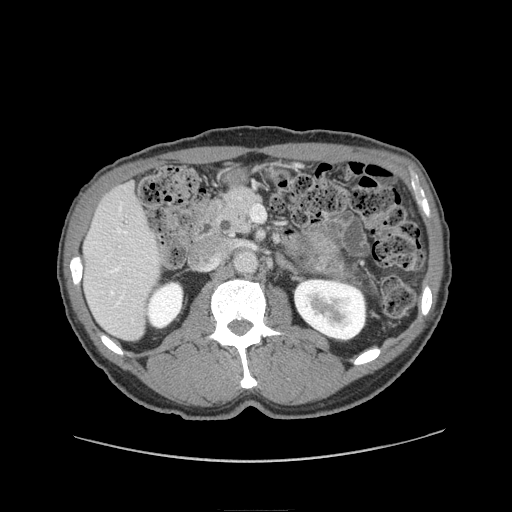 CT scan slice
Annotated regions:
• pancreas: bbox(214, 187, 260, 234); bbox(320, 258, 343, 275)
• pancreatic tumor: bbox(327, 262, 338, 267)